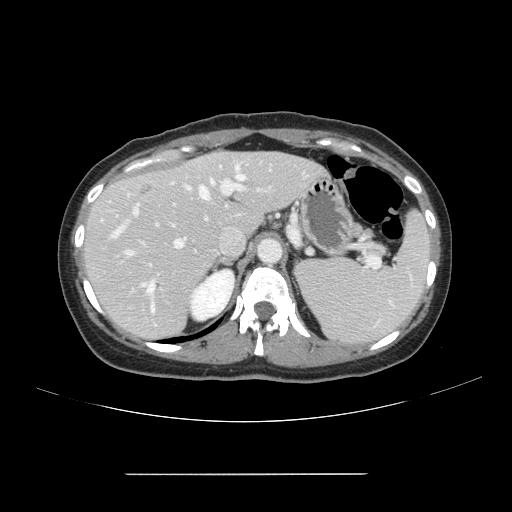

CT slice
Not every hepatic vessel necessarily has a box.
14 hepatic vessel regions are bounded by [185, 186, 190, 189], [125, 251, 132, 255], [257, 189, 260, 190], [211, 179, 213, 183], [111, 226, 124, 237], [142, 282, 153, 295], [222, 180, 243, 193], [235, 164, 239, 170], [151, 303, 154, 313], [199, 186, 208, 199], [236, 173, 244, 180], [175, 238, 184, 247], [205, 217, 206, 219], [133, 204, 138, 214].